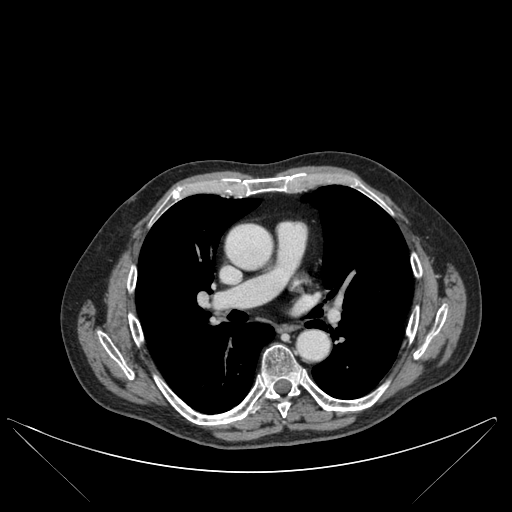

CT, Chest
bone:
  - bbox(355, 181, 384, 207)
  - bbox(128, 314, 143, 344)
  - bbox(231, 175, 297, 195)
  - bbox(411, 253, 421, 276)
  - bbox(154, 345, 387, 425)
  - bbox(407, 306, 418, 341)
  - bbox(98, 331, 133, 379)
  - bbox(414, 305, 447, 358)
  - bbox(127, 266, 136, 291)
  - bbox(171, 190, 178, 198)
lung:
  - bbox(136, 194, 274, 413)
  - bbox(302, 185, 412, 399)